Abdomen. CT. 512x512 px.
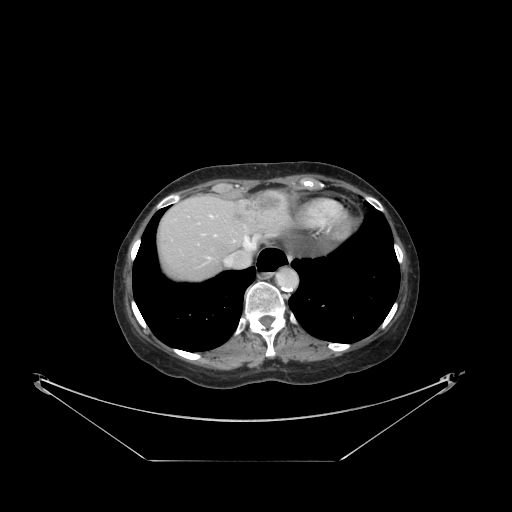
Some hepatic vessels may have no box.
Hepatic vessel — [x1=208, y1=257, x2=211, y2=259], [x1=208, y1=214, x2=216, y2=218], [x1=200, y1=234, x2=205, y2=234], [x1=212, y1=234, x2=217, y2=236], [x1=233, y1=239, x2=235, y2=241], [x1=224, y1=235, x2=258, y2=266].
Liver tumor — [x1=233, y1=196, x2=277, y2=222].